CT slice | Slice 521 of 624
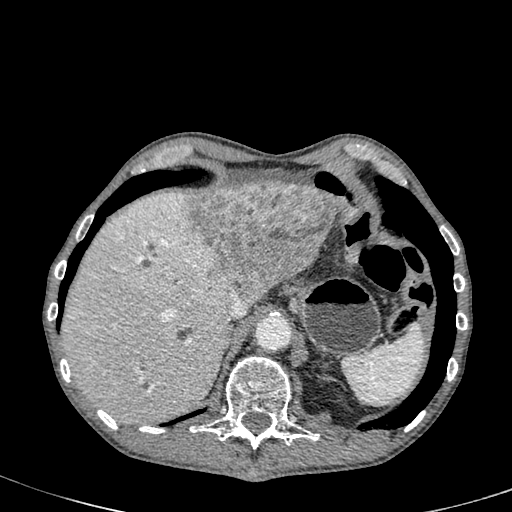

Hepatic lesion — [185,182,339,303].
Liver — [337,198,345,211], [61,192,239,424].